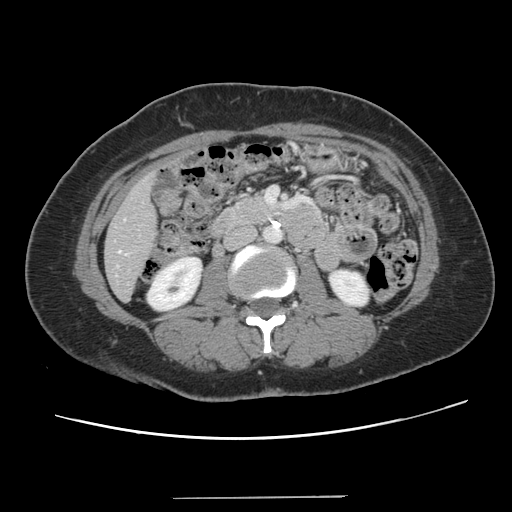
512x512 px, CT
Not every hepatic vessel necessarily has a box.
Hepatic vessel: l=118, t=250, r=122, b=253; l=125, t=253, r=127, b=254.